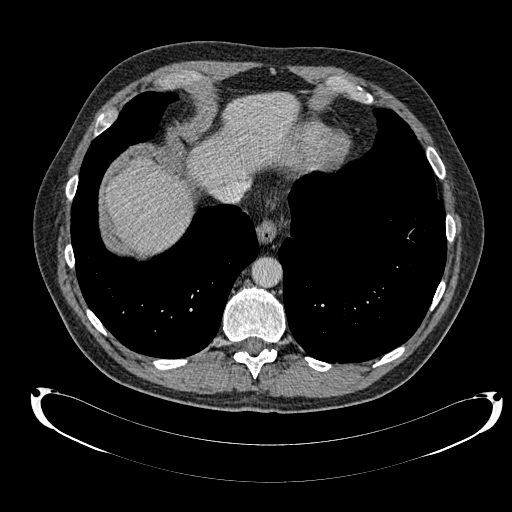

CT slice
liver:
  - (104,93,297,252)